512x512; Slice index 260; Computed tomography 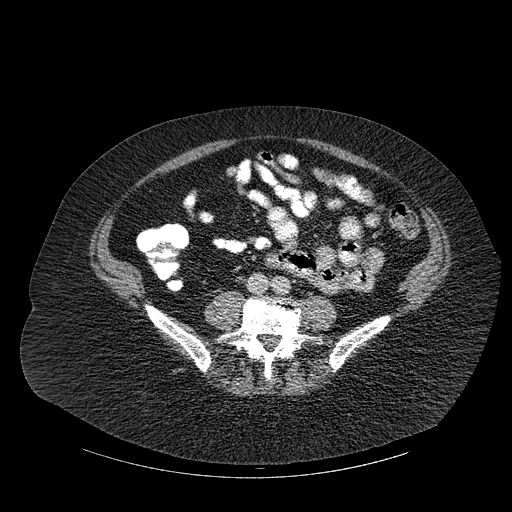 Bone: bounding box 146 305 210 371, 221 297 312 379, 329 316 389 371.